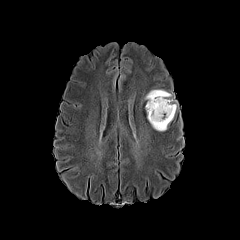
FLAIR MRI.
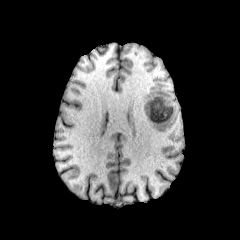
T1-weighted MR.
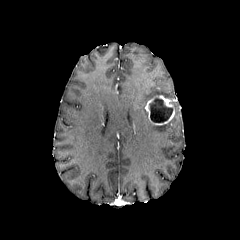
Post-contrast T1-weighted magnetic resonance.
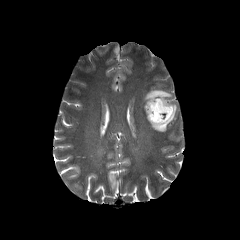
T2-weighted MRI.
Head
non-enhancing tumor core: region(150, 98, 173, 122) | enhancing tumor: region(144, 96, 175, 125) | edema: region(142, 89, 172, 100); region(151, 117, 173, 131)